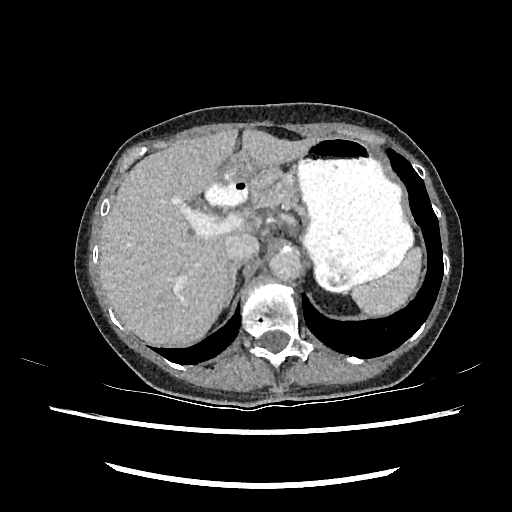

512x512 | Computed tomography
<segmentation>
  <liver>(243,130,313,180), (101,130,237,344)</liver>
</segmentation>